Slice index 94, CT image 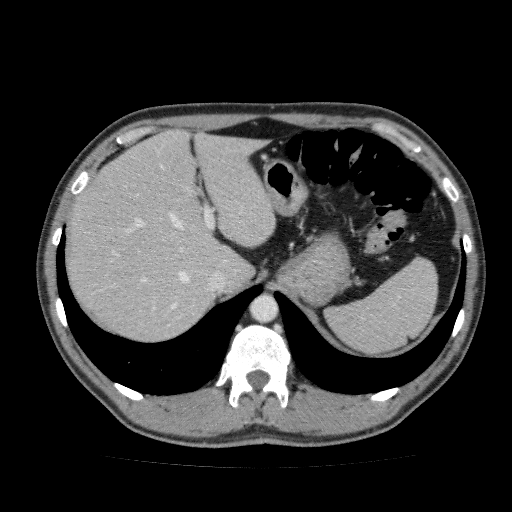

{
  "liver": [
    "67, 128, 275, 343"
  ]
}